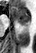

36x53 px, MR
anterior hippocampus: (11,6,29,23) | posterior hippocampus: (21,24,24,25)